Brain; Slice index 77
FLAIR magnetic resonance.
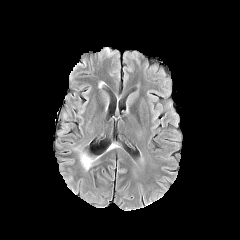
T1-weighted MRI.
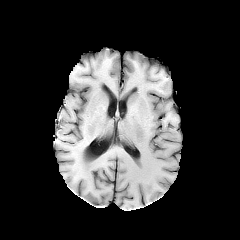
Post-contrast T1-weighted magnetic resonance.
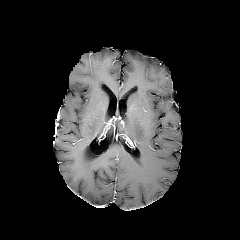
T2-weighted magnetic resonance.
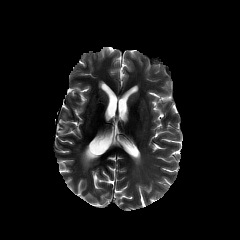
edema: 81, 153, 95, 169